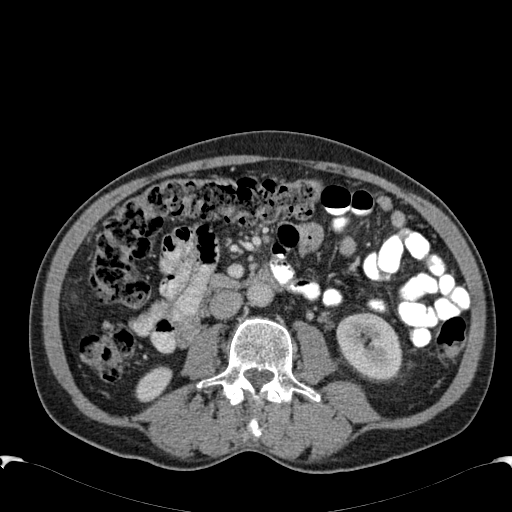 CT scan slice. Abdomen.
Segmented structures:
• kidney: x1=136 y1=367 x2=171 y2=401, x1=337 y1=315 x2=401 y2=379